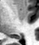

Magnetic resonance

* posterior hippocampus: rect(15, 36, 21, 39)